MR image | 32x47 px | Slice 23 of 41 | Medial temporal lobe
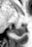 Annotated regions:
* posterior hippocampus: box=[12, 25, 25, 36]